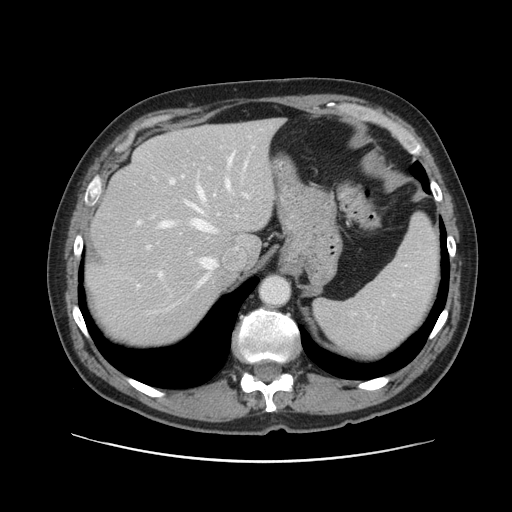
CT scan slice | Image size 512x512
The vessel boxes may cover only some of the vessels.
partial: true
hepatic_vessel:
  # 15 of 17 shown
  - 199 257 216 270
  - 199 274 208 284
  - 147 246 150 248
  - 226 179 230 187
  - 245 161 246 165
  - 192 219 213 231
  - 183 200 199 211
  - 252 146 254 147
  - 161 221 172 226
  - 159 272 162 276
  - 137 221 140 223
  - 197 187 203 198
  - 229 153 233 163
  - 244 194 246 196
  - 170 178 174 184